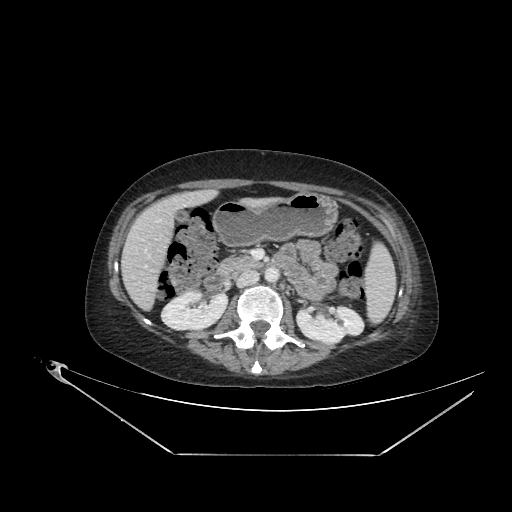

CT. Image size 512x512. liver:
  - rect(120, 189, 216, 310)
kidney:
  - rect(161, 292, 227, 329)
  - rect(297, 307, 363, 343)